Abdomen, Image width 330 mm, Image size 512x512, CT scan slice

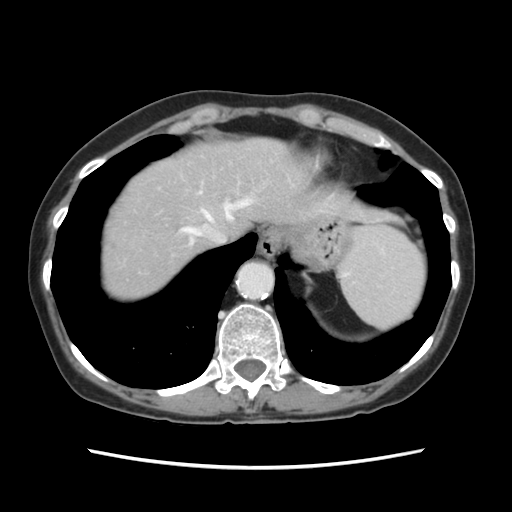

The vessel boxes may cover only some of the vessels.
hepatic_vessel:
  - x1=185 y1=231 x2=193 y2=234
  - x1=225 y1=200 x2=250 y2=219
  - x1=203 y1=212 x2=211 y2=220